FLAIR MRI.
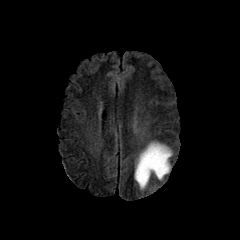
T1-weighted MRI.
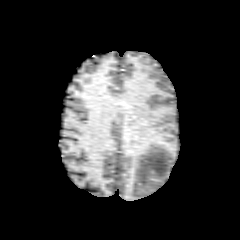
Post-contrast T1-weighted MR.
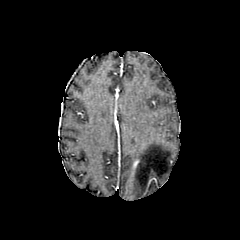
T2-weighted MR.
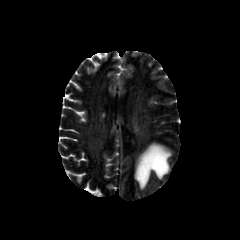
Brain
<segmentation>
  <edema>region(134, 141, 172, 190)</edema>
</segmentation>